Field of view 350x350 mm, CT image, Slice index 420

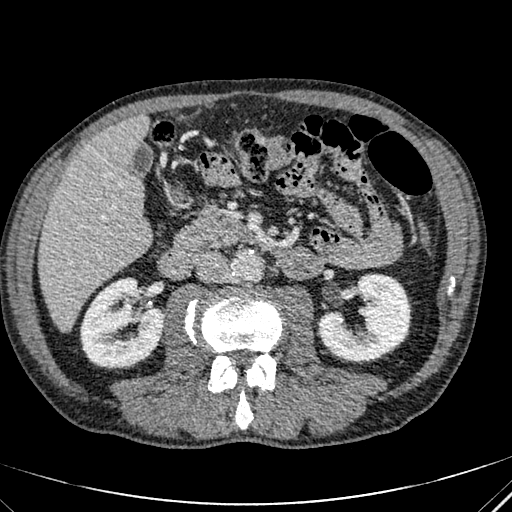 The liver is located at 39, 115, 150, 331. 2 kidney regions appear at 81, 279, 162, 366; 320, 275, 409, 360.